Head; Slice 119 of 155; Image width 240 mm
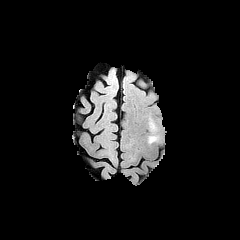
FLAIR MR image.
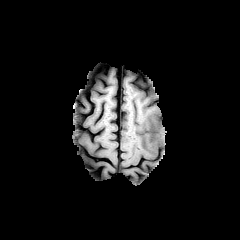
T1-weighted MRI.
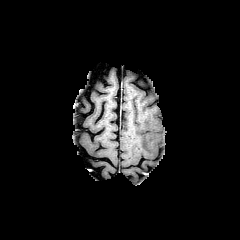
Same slice, post-contrast T1-weighted MRI.
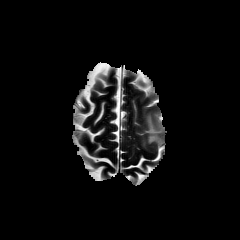
T2-weighted MR of the same slice.
The edema is bounded by (146, 114, 162, 143).